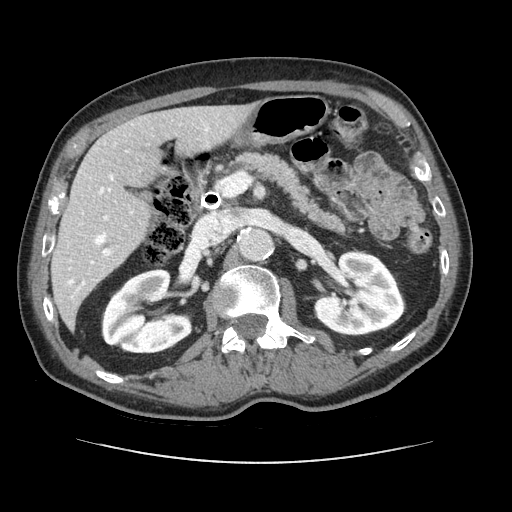 CT image
Findings:
- pancreas: box=[233, 152, 346, 231]